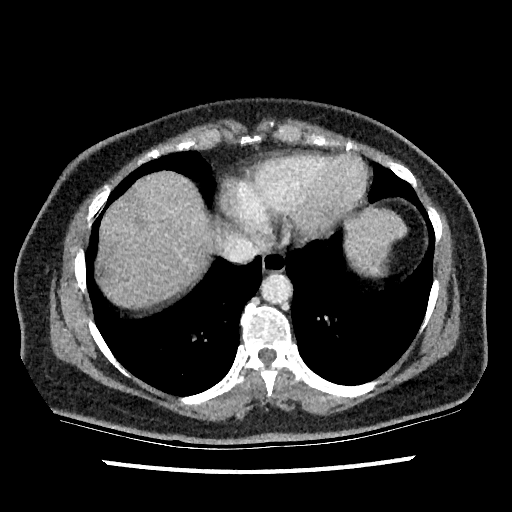 CT slice
liver:
  - 347:209:405:272
  - 97:171:211:305
liver_lesion:
  - 98:266:106:278